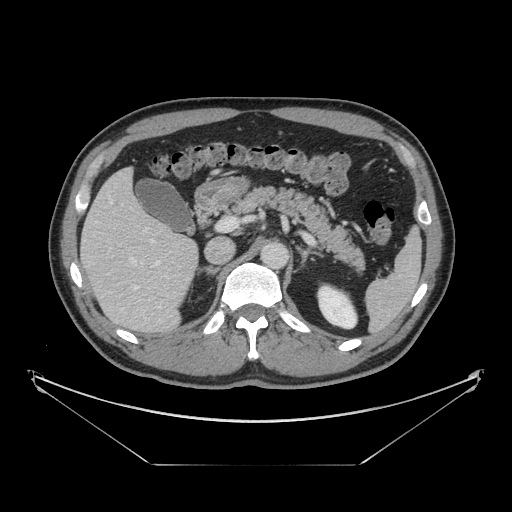 Abdomen; CT scan slice
pancreas: <bbox>231, 186, 364, 271</bbox>